FLAIR MRI.
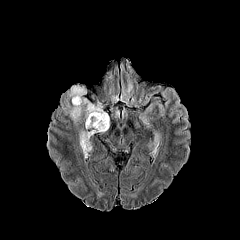
T1-weighted magnetic resonance.
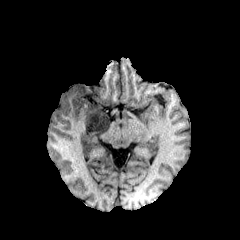
Post-contrast T1-weighted MR image.
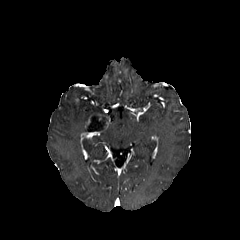
T2-weighted MR.
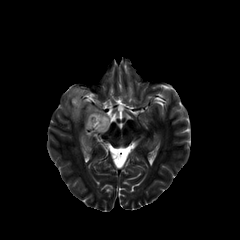
Brain
The non-enhancing tumor core appears at {"x1": 85, "y1": 110, "x2": 108, "y2": 131}. 2 edema regions appear at {"x1": 61, "y1": 87, "x2": 102, "y2": 126}, {"x1": 82, "y1": 139, "x2": 91, "y2": 154}. The enhancing tumor is at {"x1": 81, "y1": 131, "x2": 102, "y2": 139}.